512x512, Computed tomography, Liver
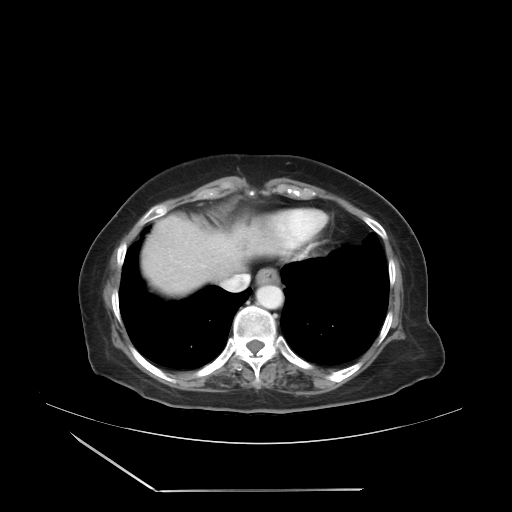
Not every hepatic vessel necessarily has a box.
The hepatic vessel lies within box(222, 276, 246, 290).